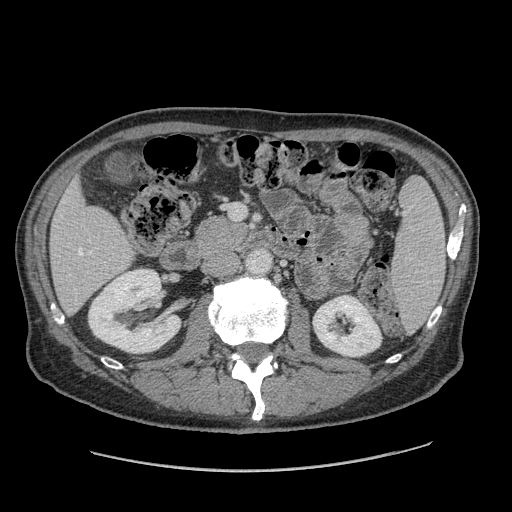

CT
pancreas: <bbox>199, 217, 247, 245</bbox>